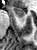

Hippocampus, MR

<segmentation>
  <anterior_hippocampus><bbox>12, 7, 26, 17</bbox></anterior_hippocampus>
</segmentation>